CT | Liver

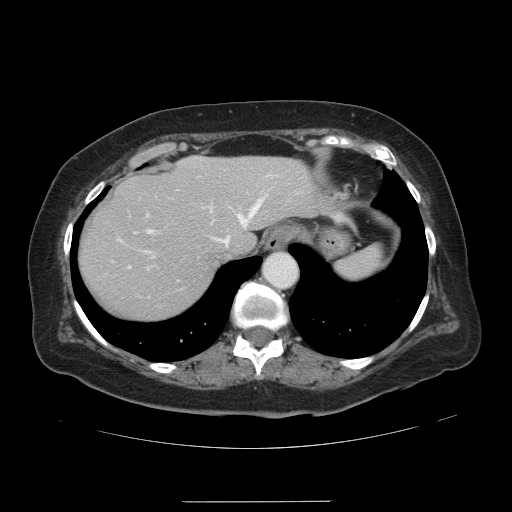 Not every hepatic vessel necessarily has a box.
<segmentation>
  <hepatic_vessel>145,251,149,252; 237,200,259,224; 210,206,210,209; 147,230,152,232; 214,237,227,243</hepatic_vessel>
</segmentation>